512x512, Slice index 50, Liver, Field of view 460x460 mm, Computed tomography 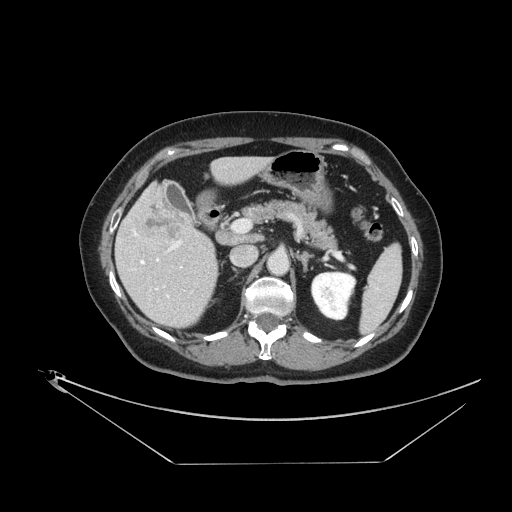

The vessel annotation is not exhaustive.
hepatic_vessel:
  - left=156, top=258, right=158, bottom=261
  - left=140, top=259, right=144, bottom=264
  - left=166, top=295, right=169, bottom=297
  - left=155, top=288, right=157, bottom=289
  - left=233, top=221, right=249, bottom=230
  - left=168, top=240, right=181, bottom=251
  - left=135, top=232, right=137, bottom=235
liver_tumor:
  - left=143, top=202, right=185, bottom=242